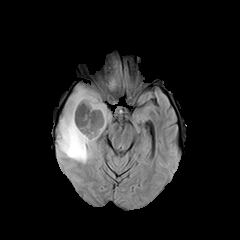
FLAIR magnetic resonance.
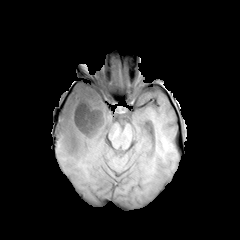
Same slice, T1-weighted MRI.
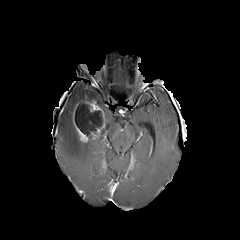
Post-contrast T1-weighted magnetic resonance of the same slice.
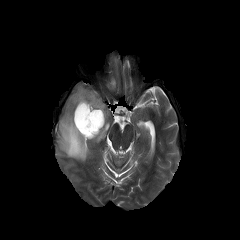
Same slice, T2-weighted MRI.
Brain
non-enhancing tumor core: 72, 96, 106, 137 | enhancing tumor: 74, 124, 88, 141; 87, 100, 104, 119 | edema: 57, 86, 103, 163; 106, 107, 110, 126